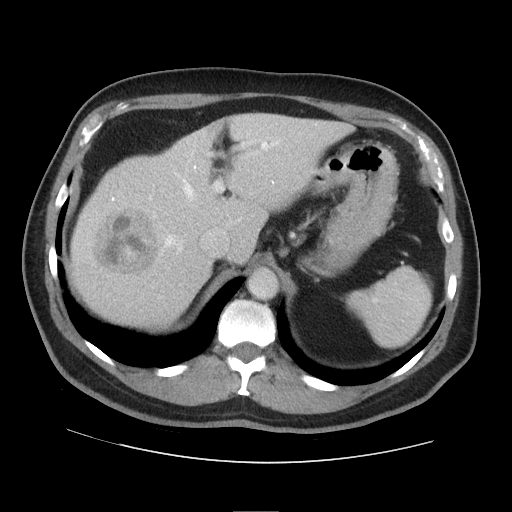 Image size 512x512; Abdomen; CT image
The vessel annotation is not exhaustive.
Hepatic vessel at x1=183 y1=183 x2=194 y2=199, x1=173 y1=234 x2=183 y2=250, x1=153 y1=205 x2=154 y2=206, x1=148 y1=193 x2=152 y2=200.
Liver tumor at x1=91 y1=204 x2=161 y2=277.